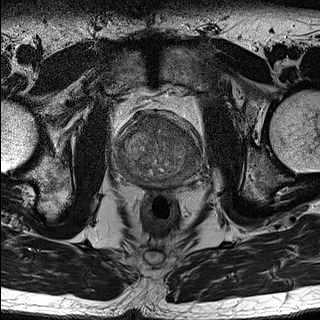
T2-weighted MR image.
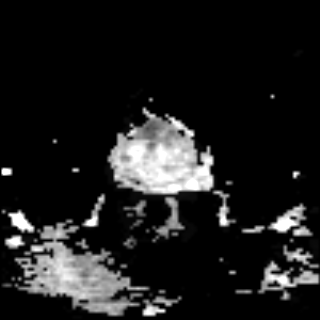
ADC magnetic resonance.
prostate transition zone: 116 114 195 178 | prostate peripheral zone: 113 143 198 188